Slice index 62
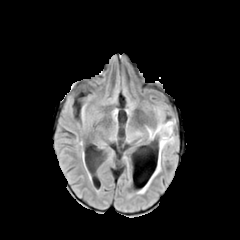
FLAIR MR.
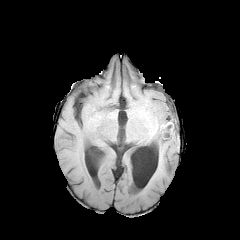
Same slice, T1-weighted MR.
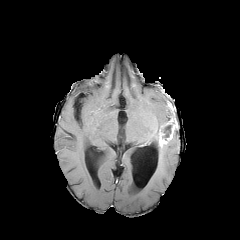
Post-contrast T1-weighted MRI.
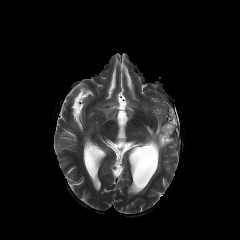
T2-weighted MRI of the same slice.
Edema: x1=157 y1=147 x2=162 y2=168, x1=147 y1=128 x2=157 y2=142.
Enhancing tumor: x1=158 y1=130 x2=171 y2=147.
Non-enhancing tumor core: x1=162 y1=125 x2=172 y2=137.